Field of view 466 mm wide, 1.25 mm slice spacing | CT | Image size 512x512

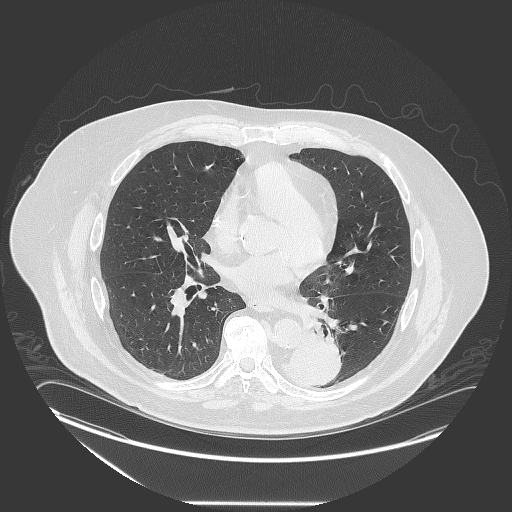
lung tumor: left=281, top=325, right=349, bottom=387